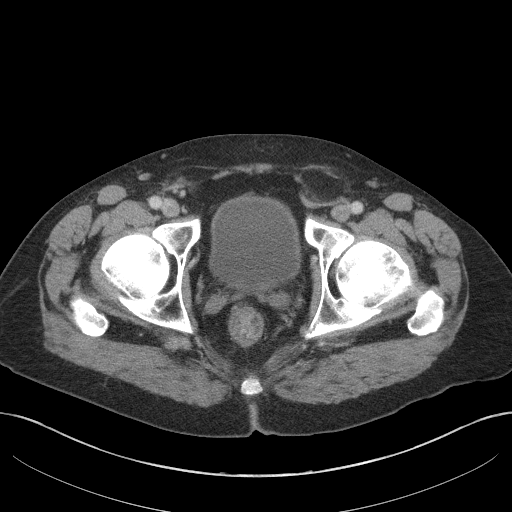

CT.
Urinary bladder: <box>209,201,300,296</box>.